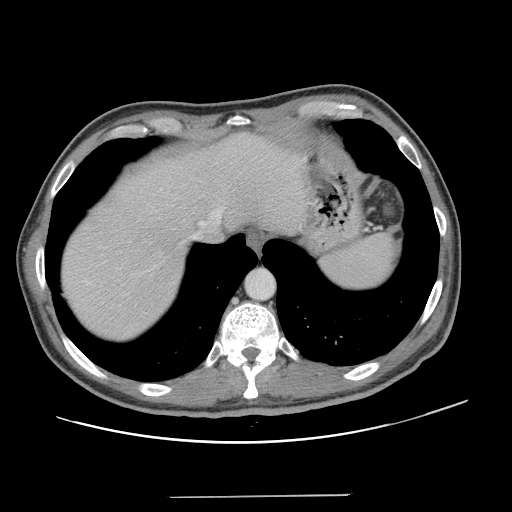 CT slice, Abdomen
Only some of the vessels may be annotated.
hepatic vessel: (200,222,201,224), (192,235,193,237), (153,265,155,267)